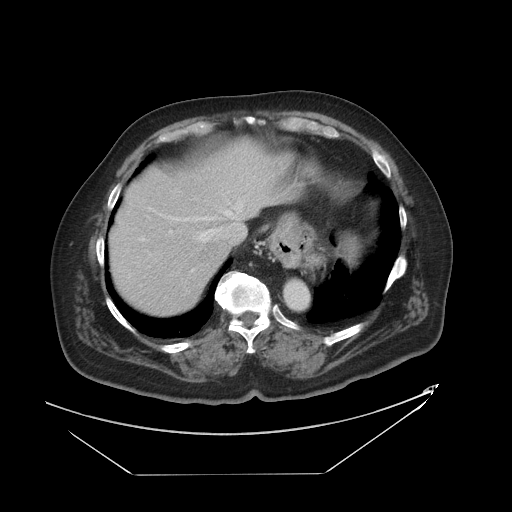 CT slice. Abdomen.

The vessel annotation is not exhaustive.
Segmented structures:
* hepatic vessel: (157, 213, 217, 220), (234, 216, 238, 218), (226, 212, 230, 213), (234, 201, 241, 212), (196, 226, 223, 241)